Abdomen. CT slice.

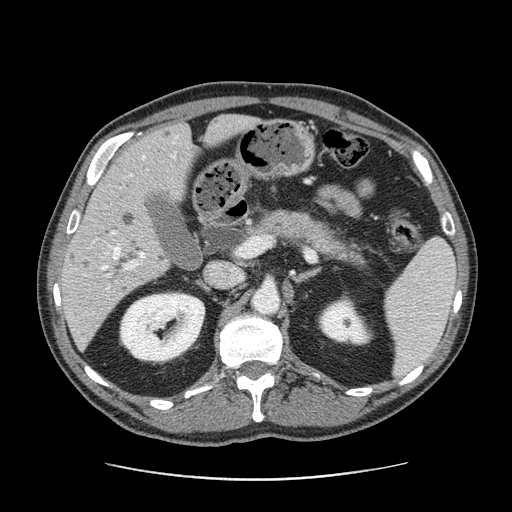

The pancreas is at region(248, 210, 364, 268).